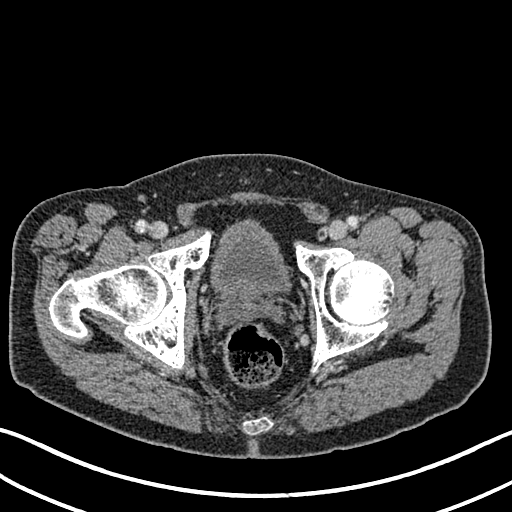 512x512 px; Pelvis; Computed tomography
<segmentation>
  <urinary_bladder>box(211, 228, 290, 302)</urinary_bladder>
</segmentation>